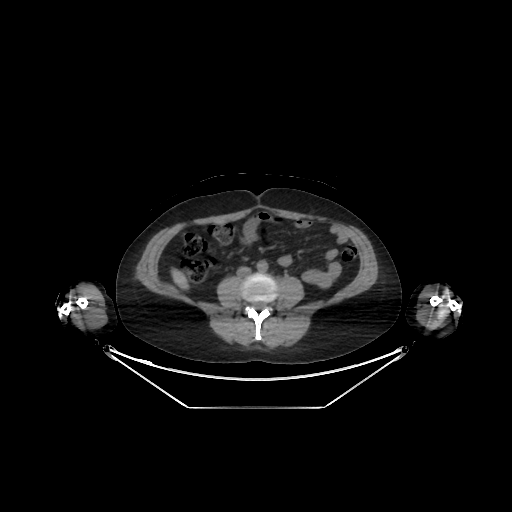

512x512 | CT scan slice
Liver — [171, 269, 188, 288].